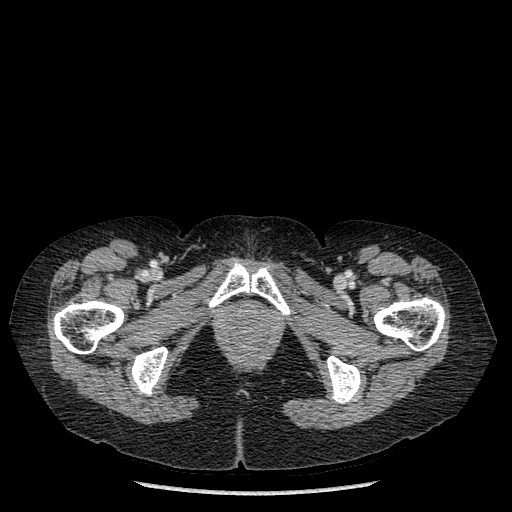

CT scan slice
bone:
  - 208 260 290 315
  - 53 300 124 353
  - 327 356 361 403
  - 374 297 445 350
  - 130 346 167 395